FLAIR MR.
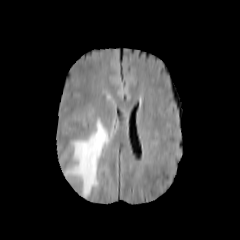
T1-weighted MR image.
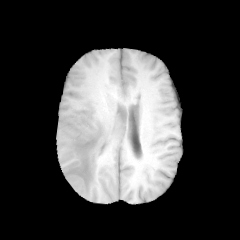
Post-contrast T1-weighted MR.
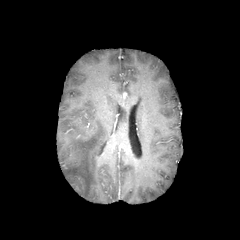
T2-weighted magnetic resonance.
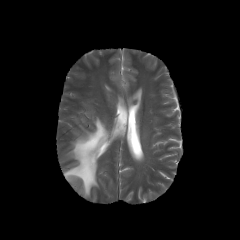
• edema: [x1=64, y1=117, x2=108, y2=196]